MRI, Slice index 15, Hippocampus 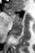
The anterior hippocampus lies within 5,10,22,20. The posterior hippocampus is located at 12,21,22,38.